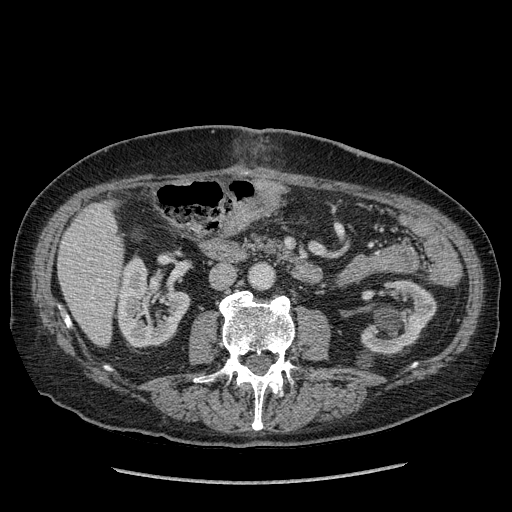
CT slice | Abdomen
liver:
  - 58,200,123,345
kidney:
  - 361,280,436,353
  - 362,291,374,299
  - 118,258,189,346